CT. Image size 512x512.

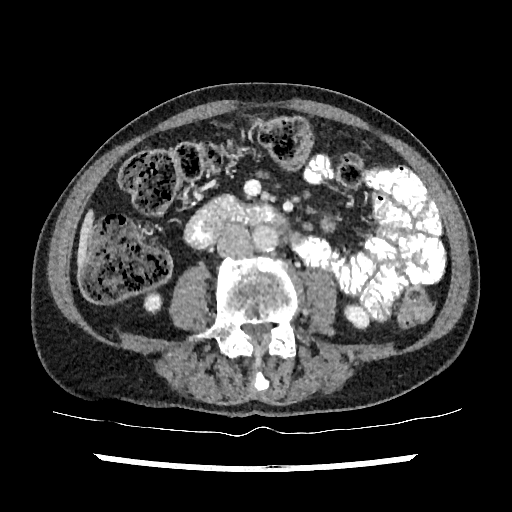

kidney:
  - (349,307,369,330)
  - (146,293,160,309)
liver:
  - (78,212,92,265)